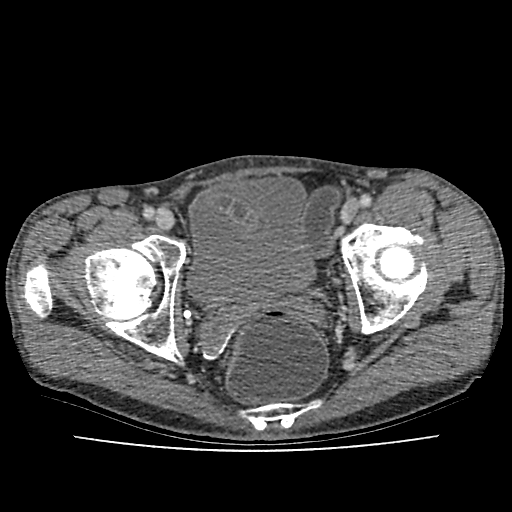
CT slice; Pelvis; 512x512 px
The urinary bladder appears at 186:174:316:302.